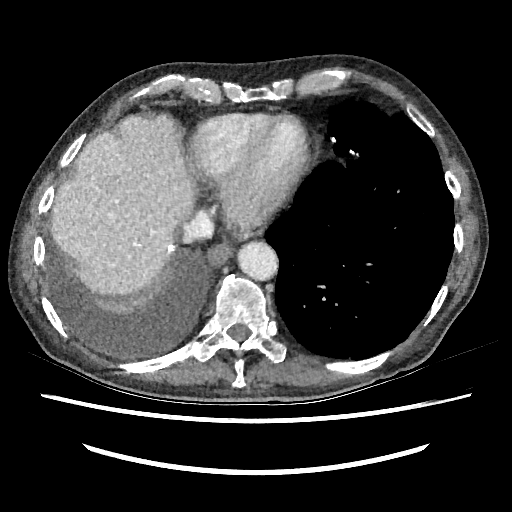 CT

Annotated regions:
* liver: (52,116,194,293)